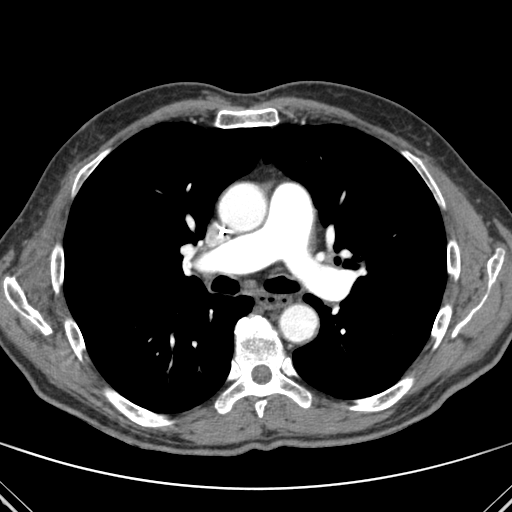 CT. Chest.

The lung appears at bbox=[63, 122, 446, 412]. 13 bone regions are bounded by bbox=[3, 277, 51, 335]; bbox=[447, 240, 460, 279]; bbox=[452, 296, 486, 337]; bbox=[65, 319, 84, 359]; bbox=[215, 315, 311, 417]; bbox=[215, 108, 278, 128]; bbox=[487, 252, 503, 286]; bbox=[73, 150, 107, 190]; bbox=[105, 390, 172, 426]; bbox=[349, 377, 413, 411]; bbox=[51, 245, 63, 292]; bbox=[431, 305, 451, 348]; bbox=[402, 151, 444, 206].